Image size 512x512, CT slice, Slice index 20
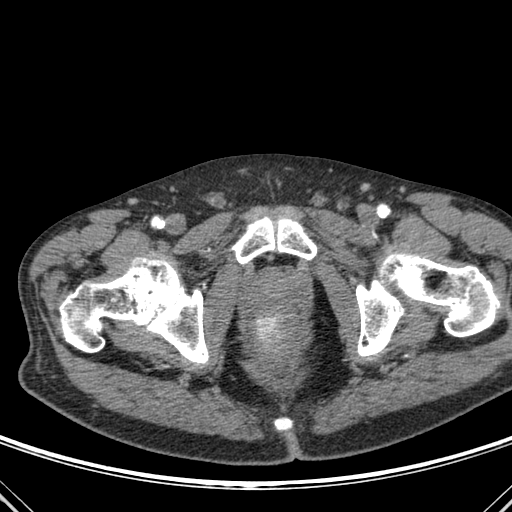 Bone = bbox(232, 217, 317, 264); bbox(59, 257, 208, 363); bbox(275, 418, 291, 430); bbox(356, 252, 500, 356).